Head
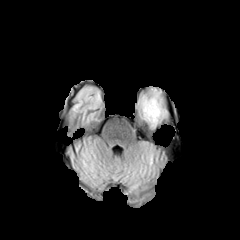
FLAIR MRI.
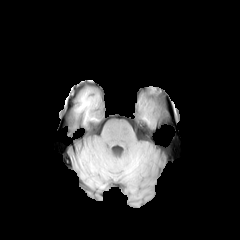
Same slice, T1-weighted MRI.
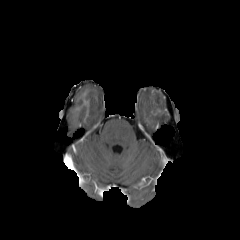
Post-contrast T1-weighted magnetic resonance.
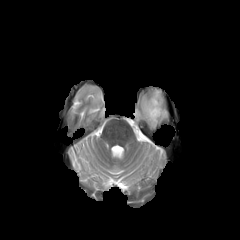
T2-weighted MRI.
The edema is bounded by rect(137, 92, 168, 128). The non-enhancing tumor core is located at rect(150, 90, 166, 118).